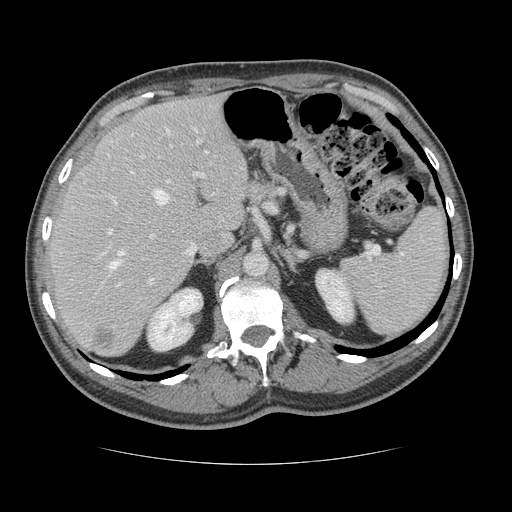
Computed tomography
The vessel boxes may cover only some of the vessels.
The largest 15 hepatic vessel regions (of 19) are located at rect(194, 128, 196, 130); rect(109, 195, 116, 204); rect(195, 173, 202, 176); rect(117, 283, 119, 285); rect(166, 129, 169, 133); rect(149, 278, 153, 283); rect(108, 229, 112, 233); rect(170, 144, 171, 146); rect(118, 251, 124, 255); rect(150, 234, 153, 237); rect(153, 190, 167, 204); rect(196, 139, 201, 143); rect(183, 243, 195, 254); rect(205, 151, 207, 152); rect(110, 260, 120, 269). The liver tumor is located at rect(93, 328, 115, 348).